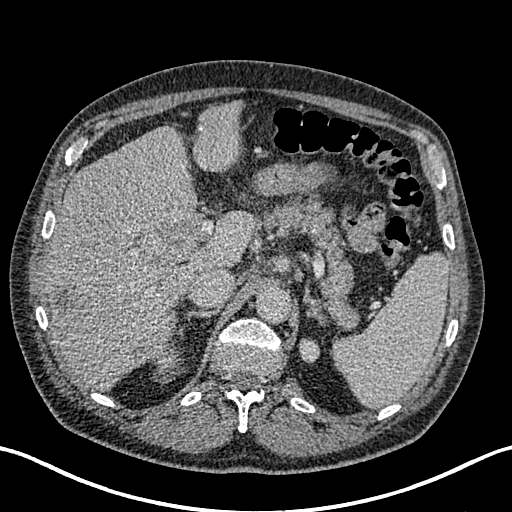
Abdomen | 512x512 px | Computed tomography
The kidney lies within (left=302, top=341, right=318, bottom=360). The liver is bounded by (left=46, top=100, right=254, bottom=390). 3 hepatic lesion regions are bounded by (left=146, top=218, right=194, bottom=273), (left=128, top=339, right=152, bottom=360), (left=52, top=280, right=89, bottom=326).